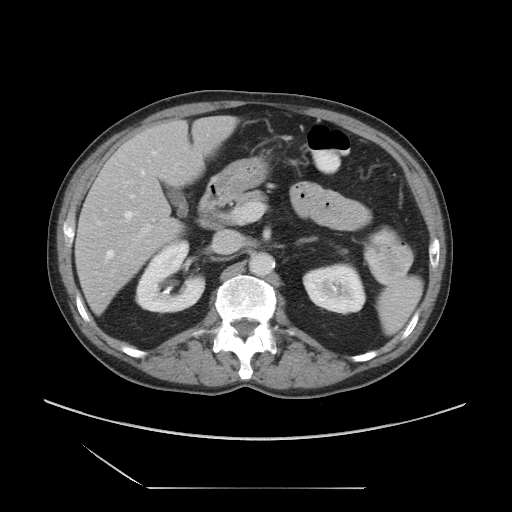 Liver. 512x512 px. CT slice.
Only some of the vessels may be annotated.
<segmentation>
  <hepatic_vessel>141, 224, 151, 231; 152, 151, 156, 154; 106, 250, 113, 259; 97, 221, 101, 224; 131, 180, 133, 182; 141, 170, 143, 175; 125, 211, 135, 221; 130, 195, 133, 197</hepatic_vessel>
</segmentation>